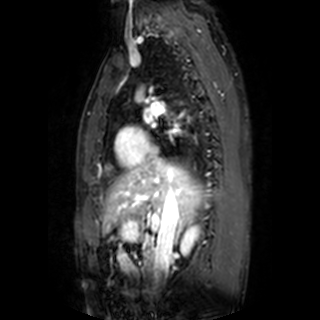

MRI slice; 320x320 px
Segmented structures:
* left atrium: 145,112,152,123